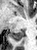
MR image. 37x50 px.

<segmentation>
  <posterior_hippocampus>(11, 30, 23, 41)</posterior_hippocampus>
</segmentation>